CT slice | Slice index 108
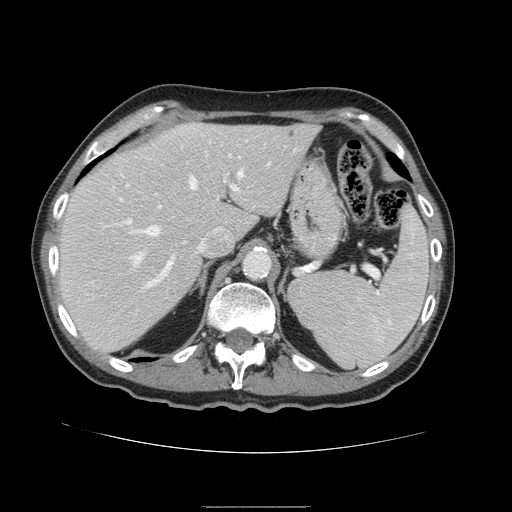 spleen: l=289, t=207, r=429, b=368